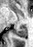

33x47 | Hippocampus | MR image

The posterior hippocampus lies within <box>14,26,26,37</box>.